512x512 px, Computed tomography

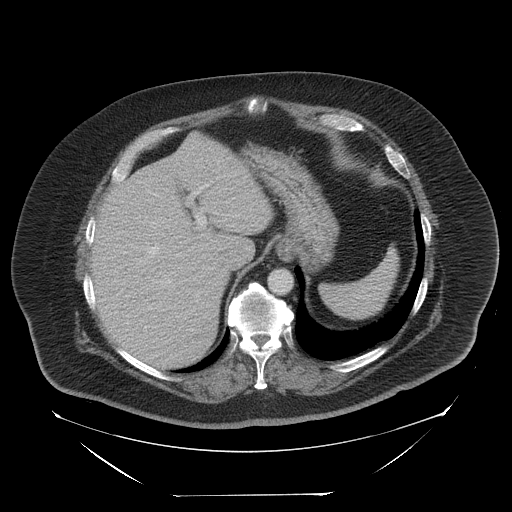

The spleen is located at <bbox>319, 249, 398, 318</bbox>.